CT. Slice index 435.
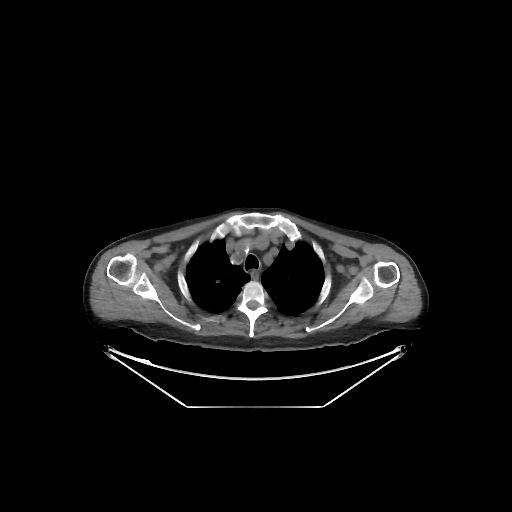 6 bone regions appear at x1=321, y1=280, x2=330, y2=300; x1=238, y1=282, x2=267, y2=336; x1=306, y1=261, x2=399, y2=331; x1=107, y1=253, x2=162, y2=306; x1=216, y1=213, x2=299, y2=241; x1=178, y1=274, x2=188, y2=296. 3 lung regions appear at x1=245, y1=254, x2=258, y2=270; x1=261, y1=240, x2=324, y2=316; x1=186, y1=238, x2=250, y2=313.